Magnetic resonance, Medial temporal lobe, Field of view 37 mm wide, 1.00 mm slice spacing, Slice 19 of 34 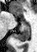 <segmentation>
  <posterior_hippocampus>x1=13 y1=23 x2=29 y2=41</posterior_hippocampus>
</segmentation>